FLAIR MRI.
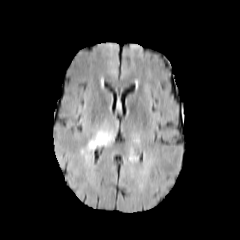
T1-weighted MRI.
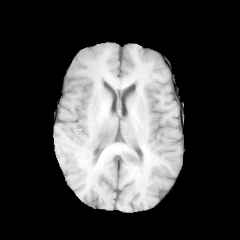
Post-contrast T1-weighted MR image.
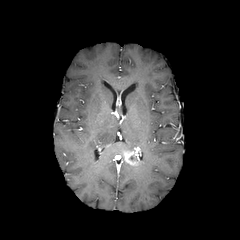
T2-weighted MRI.
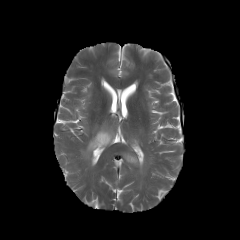
<segmentation>
  <edema>(80, 129, 114, 155)</edema>
  <enhancing_tumor>(122, 150, 140, 166)</enhancing_tumor>
</segmentation>